MR; Slice index 8

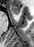

The anterior hippocampus is at [11,6,19,14].